FLAIR MR image.
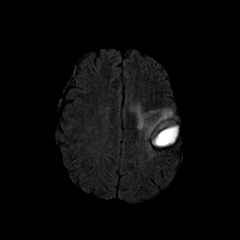
T1-weighted MRI.
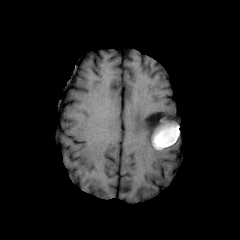
Post-contrast T1-weighted MR image.
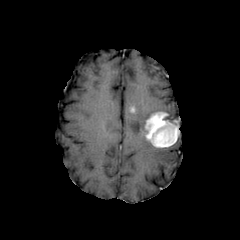
T2-weighted MR image.
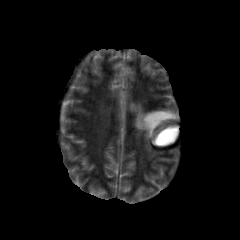
Annotated regions:
* edema: x1=129 y1=98 x2=175 y2=159
* non-enhancing tumor core: x1=166 y1=112 x2=178 y2=125
* enhancing tumor: x1=144 y1=111 x2=178 y2=147